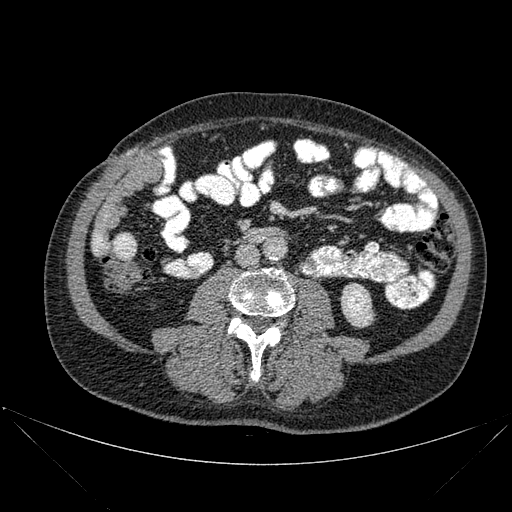
512x512 px; Abdomen; CT slice
Kidney at box=[341, 283, 372, 326].
Bone at box=[228, 317, 282, 380]; box=[228, 268, 294, 316].